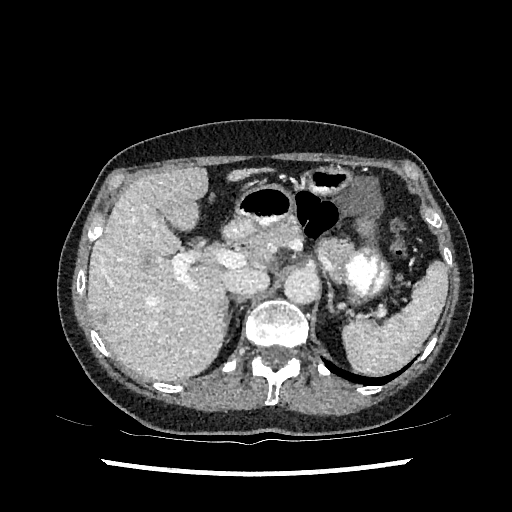
Liver; CT

{
  "liver": [
    "[88, 166, 224, 381]",
    "[230, 167, 273, 181]"
  ],
  "liver_lesion": [
    "[92, 307, 108, 325]",
    "[140, 252, 154, 271]"
  ]
}